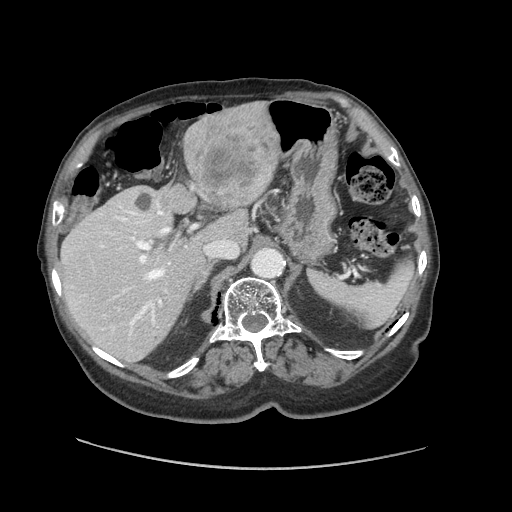 CT scan slice

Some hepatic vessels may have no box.
{
  "liver_tumor": [
    "(191, 109, 276, 199)"
  ],
  "hepatic_vessel": [
    "(147, 303, 151, 306)",
    "(136, 241, 149, 249)",
    "(164, 228, 169, 231)",
    "(204, 240, 237, 257)",
    "(158, 211, 162, 214)",
    "(139, 255, 145, 262)",
    "(145, 268, 164, 279)"
  ]
}